CT slice; Liver

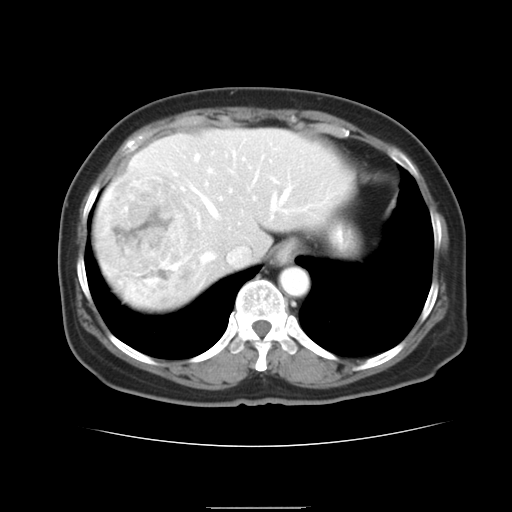

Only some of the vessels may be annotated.
Liver tumor — [x1=96, y1=174, x2=203, y2=308].
Top 15 of 19 hepatic vessel regions — [x1=282, y1=210, x2=286, y2=213], [x1=191, y1=187, x2=199, y2=194], [x1=181, y1=188, x2=183, y2=190], [x1=270, y1=188, x2=289, y2=210], [x1=205, y1=182, x2=207, y2=185], [x1=254, y1=175, x2=256, y2=179], [x1=229, y1=170, x2=231, y2=172], [x1=270, y1=177, x2=277, y2=183], [x1=242, y1=158, x2=244, y2=161], [x1=202, y1=253, x2=212, y2=262], [x1=174, y1=173, x2=175, y2=175], [x1=231, y1=151, x2=235, y2=158], [x1=203, y1=199, x2=215, y2=215], [x1=208, y1=169, x2=211, y2=172], [x1=194, y1=154, x2=198, y2=159].